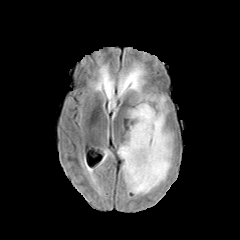
FLAIR MR image.
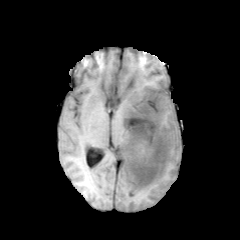
T1-weighted magnetic resonance.
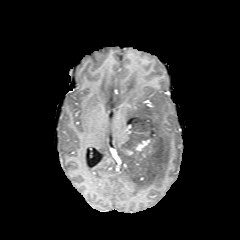
Post-contrast T1-weighted MR of the same slice.
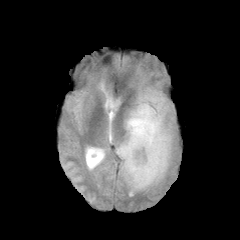
T2-weighted MRI of the same slice.
4 edema regions appear at (136,150,150,163), (120,65,173,195), (100,83,116,106), (118,132,135,165). 2 non-enhancing tumor core regions are bounded by (140,100,152,107), (124,106,168,191). The enhancing tumor is bounded by (136,139,150,150).